CT image | Liver

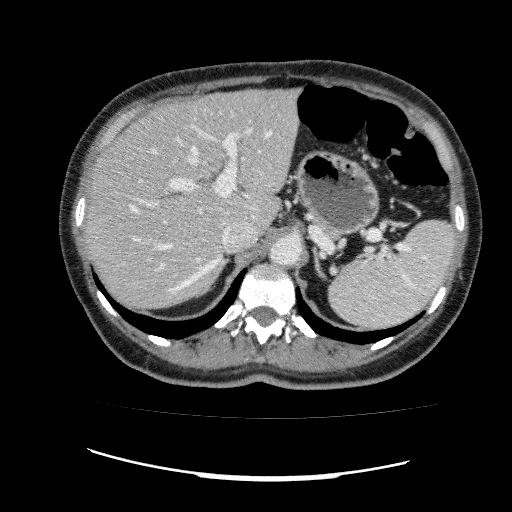
The liver is bounded by 84,88,301,309.